FLAIR magnetic resonance.
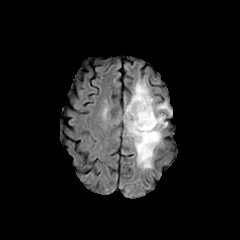
T1-weighted magnetic resonance.
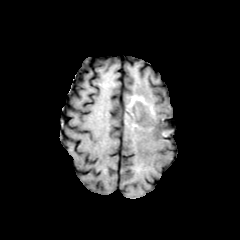
Post-contrast T1-weighted MRI.
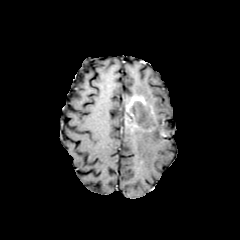
T2-weighted magnetic resonance.
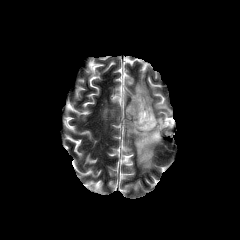
Head.
Findings:
• non-enhancing tumor core: 125:101:154:132, 154:116:165:131
• enhancing tumor: 126:96:145:114
• edema: 124:80:171:169